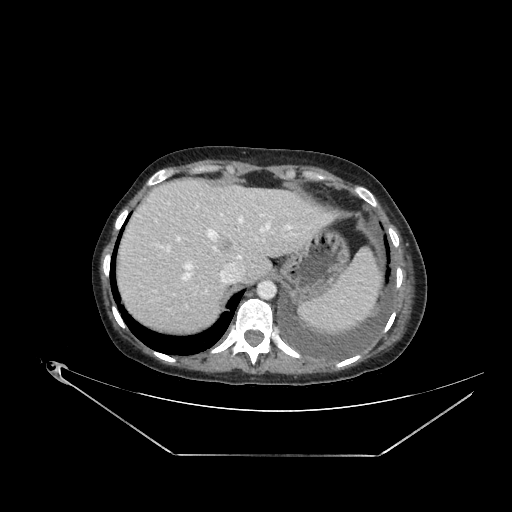
512x512 px, CT, Abdomen
• focal liver lesion: [x1=216, y1=235, x2=230, y2=250]
• liver: [x1=123, y1=181, x2=329, y2=327]